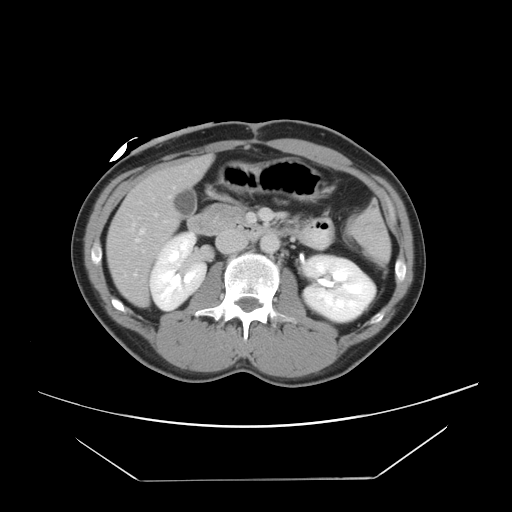
CT image
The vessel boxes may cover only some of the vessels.
<segmentation>
  <hepatic_vessel>(134,273,136,275), (127,222,135,231), (142,250,144,252), (140,228,144,234), (195,170,197,172), (155,213,157,216), (135,238,139,242), (173,186,175,188)</hepatic_vessel>
</segmentation>